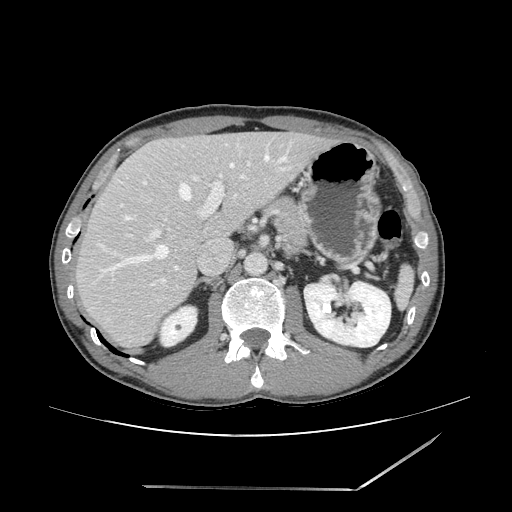 Computed tomography.
<segmentation>
  <pancreas>box(265, 195, 309, 253)</pancreas>
</segmentation>